Slice index 37; CT slice 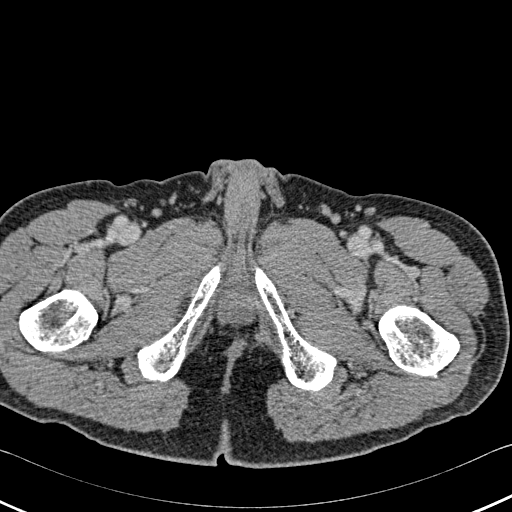 • bone: [x1=19, y1=290, x2=97, y2=351], [x1=138, y1=265, x2=220, y2=380], [x1=379, y1=306, x2=459, y2=377], [x1=255, y1=267, x2=335, y2=390]